CT slice. Slice index 391.

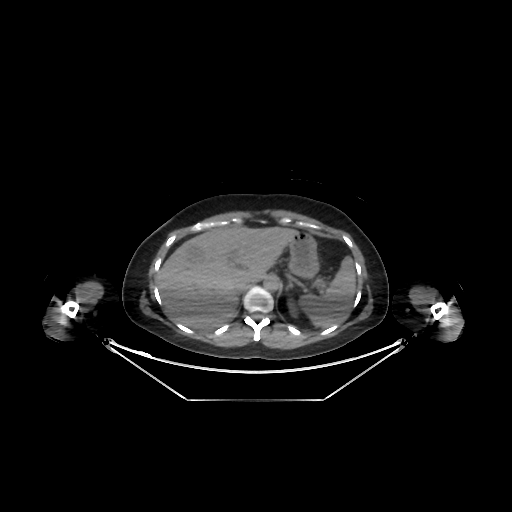 <segmentation>
  <kidney>bbox=[288, 297, 300, 317]</kidney>
  <liver>bbox=[154, 223, 300, 338]</liver>
</segmentation>